Image size 512x512; Abdomen; CT scan slice 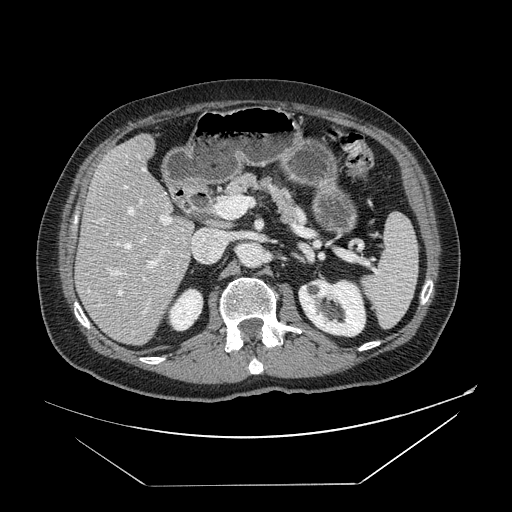

Pancreas: bounding box 226,175,297,222.